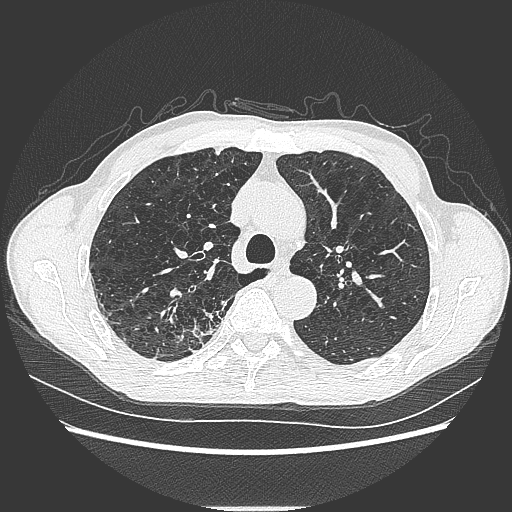

CT slice
lung_tumor:
  - (175, 299, 228, 353)